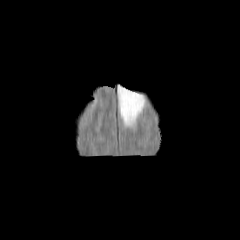
FLAIR magnetic resonance.
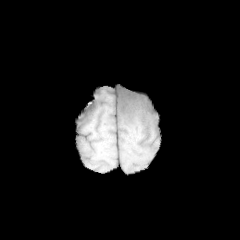
T1-weighted MR of the same slice.
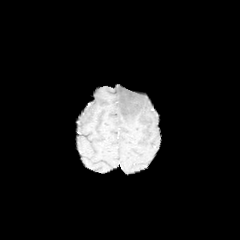
Post-contrast T1-weighted MR.
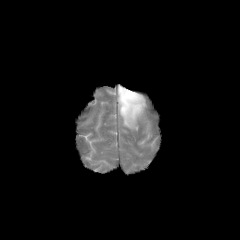
T2-weighted MRI.
240x240 px
Edema at l=117, t=85, r=146, b=128.